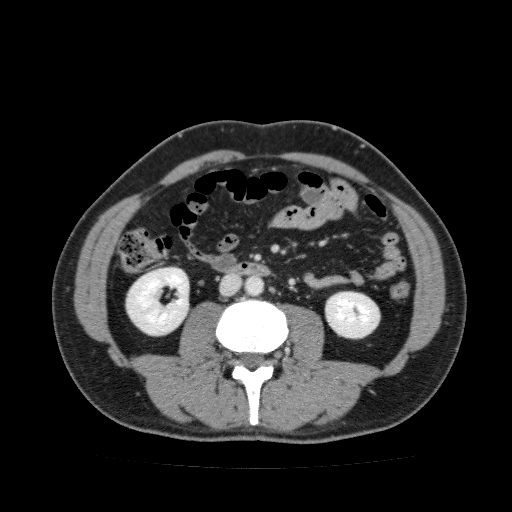 Computed tomography; Abdomen; Image size 512x512

Kidney: bounding box (x1=325, y1=292, x2=379, y2=337), (x1=126, y1=267, x2=188, y2=335).